CT | Liver | Slice index 100 | 512x512 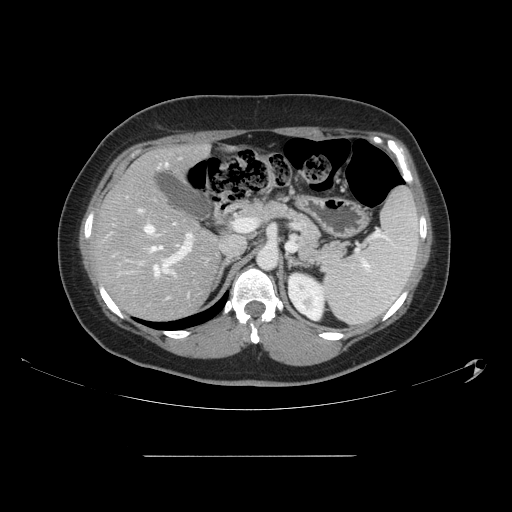 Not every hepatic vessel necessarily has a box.
hepatic vessel: <box>145,225,153,232</box>, <box>150,246,162,252</box>, <box>171,272,173,273</box>, <box>154,234,191,276</box>, <box>138,209,141,211</box>